FLAIR MRI.
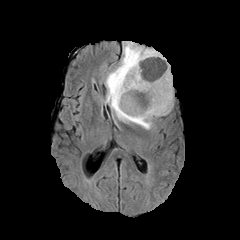
T1-weighted MR image.
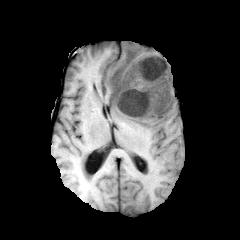
Post-contrast T1-weighted magnetic resonance.
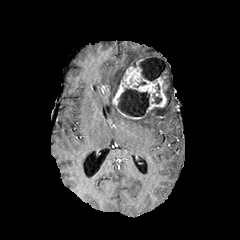
T2-weighted MR image.
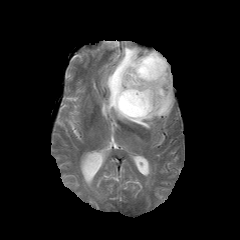
Brain, 240x240 px
Non-enhancing tumor core — region(118, 88, 149, 116); region(139, 56, 166, 81); region(152, 94, 161, 103).
Enhancing tumor — region(112, 58, 167, 119).
Edema — region(104, 41, 173, 129).